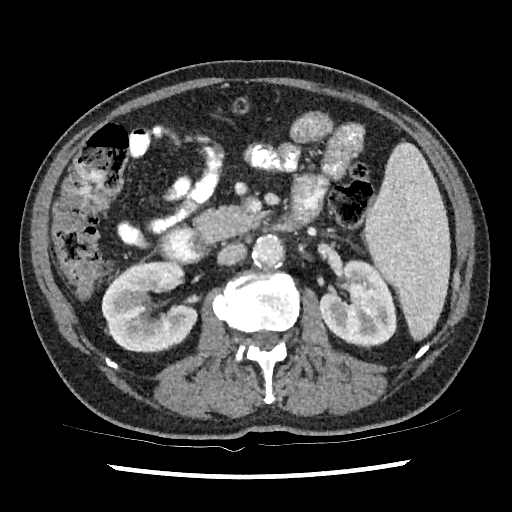 CT slice

Kidney at (left=102, top=261, right=196, bottom=351), (left=320, top=261, right=395, bottom=345).